FLAIR MRI.
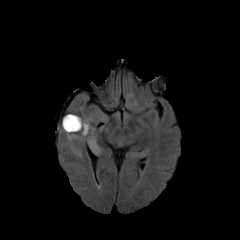
T1-weighted MR image.
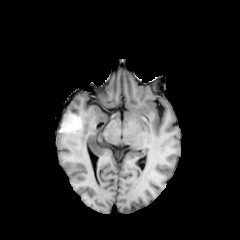
Post-contrast T1-weighted MR image.
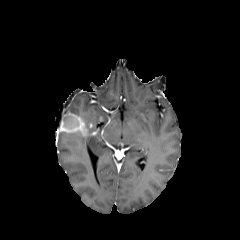
T2-weighted MR.
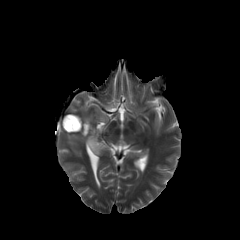
Image size 240x240
2 edema regions are bounded by box=[68, 103, 107, 152]; box=[61, 129, 92, 153]. The enhancing tumor is bounded by box=[58, 113, 89, 135].